CT image.

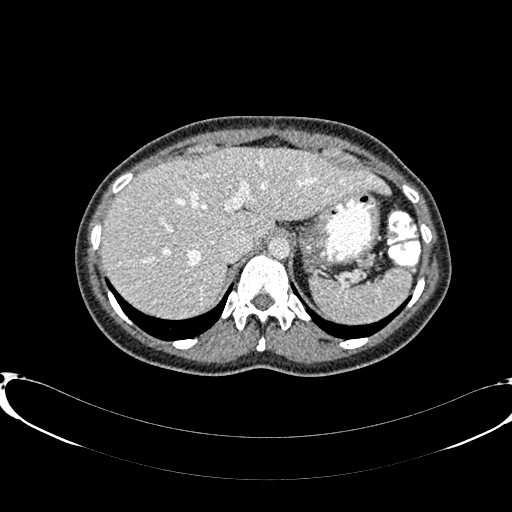
The liver is located at box=[102, 148, 390, 317].